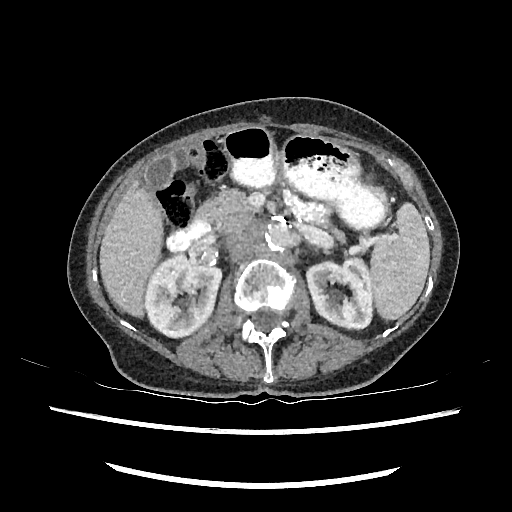

Image size 512x512; CT image

Kidney: bounding box bbox=[307, 259, 371, 327]; bbox=[145, 260, 221, 337].
Liver: bounding box bbox=[100, 182, 161, 316].